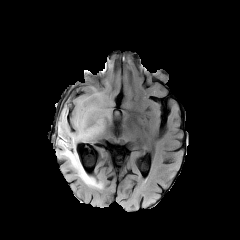
FLAIR magnetic resonance.
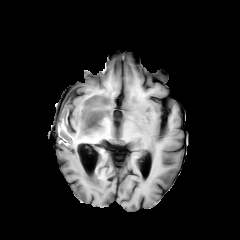
T1-weighted magnetic resonance.
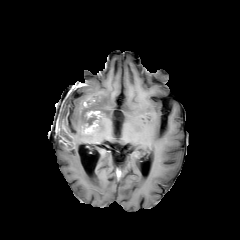
Post-contrast T1-weighted MRI.
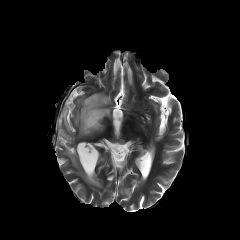
T2-weighted magnetic resonance.
240x240 px
- non-enhancing tumor core: 84, 112, 99, 125
- edema: 56, 94, 108, 189
- enhancing tumor: 86, 111, 101, 118; 82, 120, 97, 133